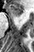

Hippocampus, MR image
<segmentation>
  <anterior_hippocampus><bbox>9, 5, 23, 16</bbox></anterior_hippocampus>
</segmentation>